FLAIR MR image.
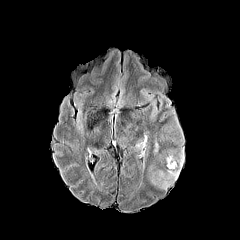
T1-weighted MRI.
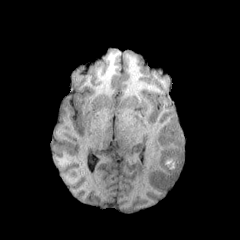
Post-contrast T1-weighted MRI.
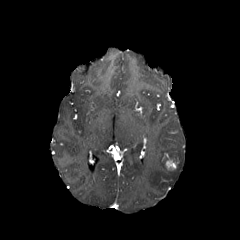
T2-weighted MR.
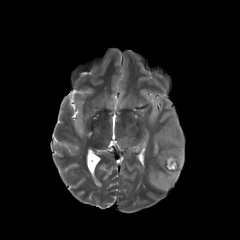
The enhancing tumor is bounded by [x1=166, y1=157, x2=179, y2=169]. The edema is at [x1=153, y1=138, x2=158, y2=154].